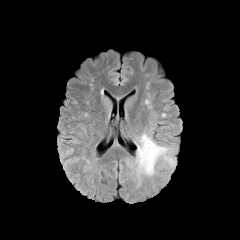
FLAIR MR image.
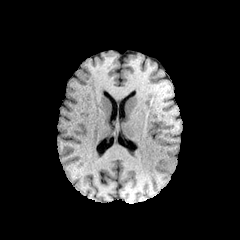
Same slice, T1-weighted MRI.
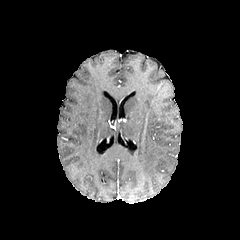
Post-contrast T1-weighted magnetic resonance.
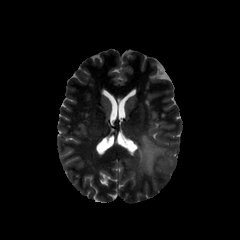
Same slice, T2-weighted MR image.
Findings:
- edema: x1=135, y1=133, x2=166, y2=175